Image size 512x512, Slice 483 of 685, Computed tomography

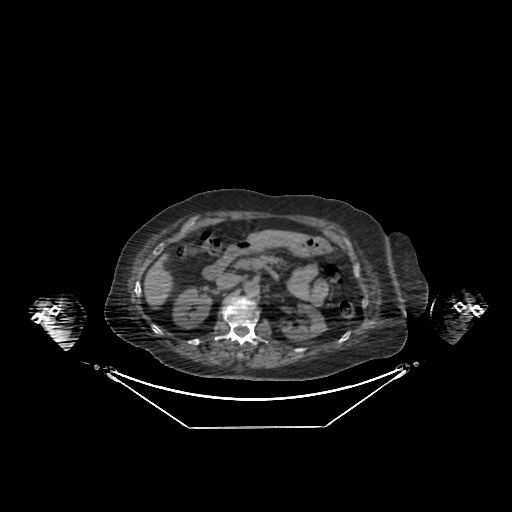
2 liver regions are located at l=245, t=229, r=317, b=255; l=143, t=252, r=179, b=309. 2 kidney regions are located at l=173, t=287, r=212, b=328; l=280, t=304, r=327, b=341.